FLAIR MRI.
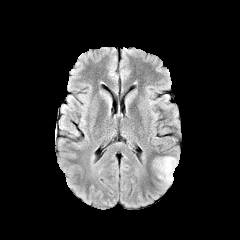
T1-weighted MRI.
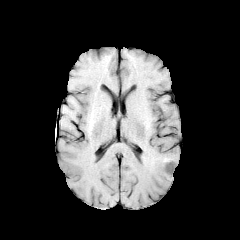
Post-contrast T1-weighted MRI.
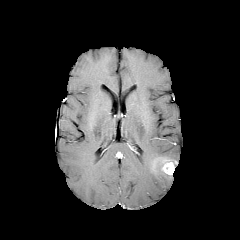
T2-weighted MR.
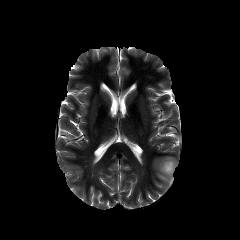
edema:
  - bbox(154, 156, 178, 185)
enhancing_tumor:
  - bbox(162, 161, 177, 175)